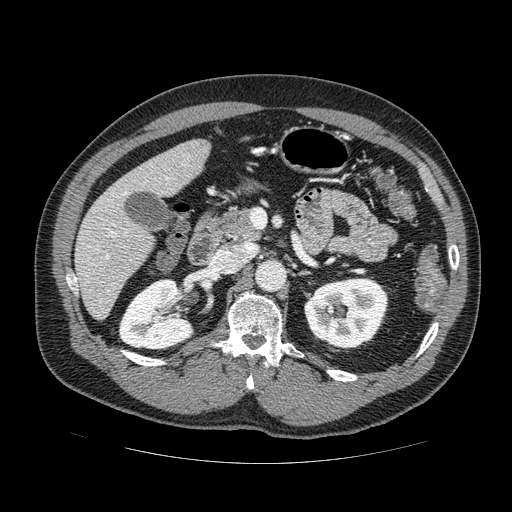 CT; Abdomen
The pancreas is bounded by {"x1": 219, "y1": 206, "x2": 263, "y2": 243}.